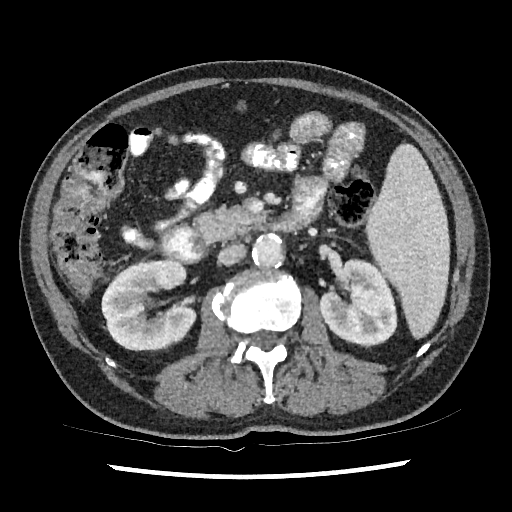

CT scan slice, Abdomen
Segmented structures:
- kidney: (left=102, top=258, right=195, bottom=349), (left=320, top=260, right=396, bottom=345)